FLAIR MRI.
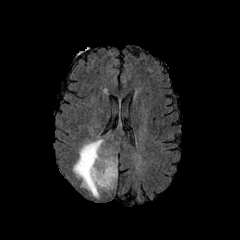
T1-weighted MR.
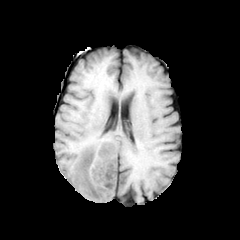
Post-contrast T1-weighted magnetic resonance.
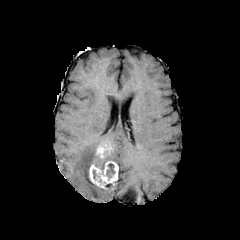
T2-weighted MR.
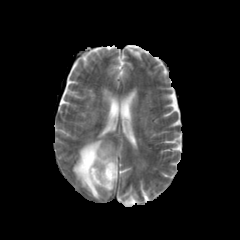
Enhancing tumor: (89,145,117,189).
Edema: (73,138,103,198).